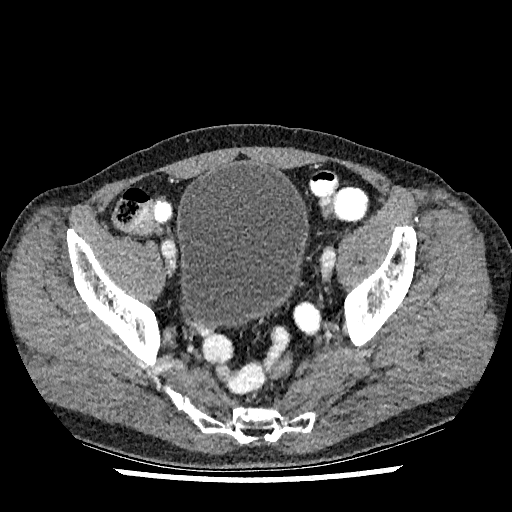

CT slice | Lower abdomen | 512x512 px
<segmentation>
  <urinary_bladder>179 164 306 327</urinary_bladder>
</segmentation>